CT slice
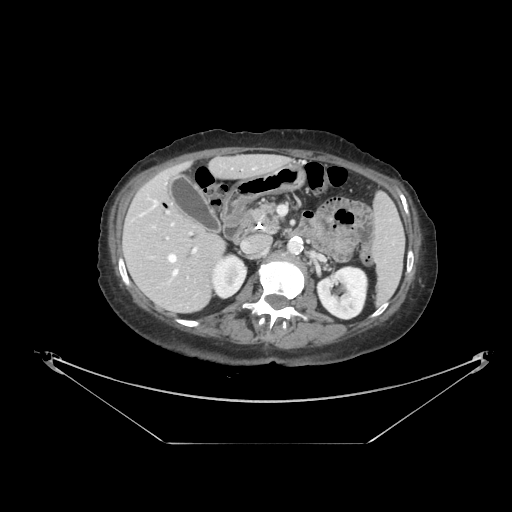 pancreatic tumor: left=271, top=214, right=278, bottom=226 | pancreas: left=252, top=202, right=280, bottom=233